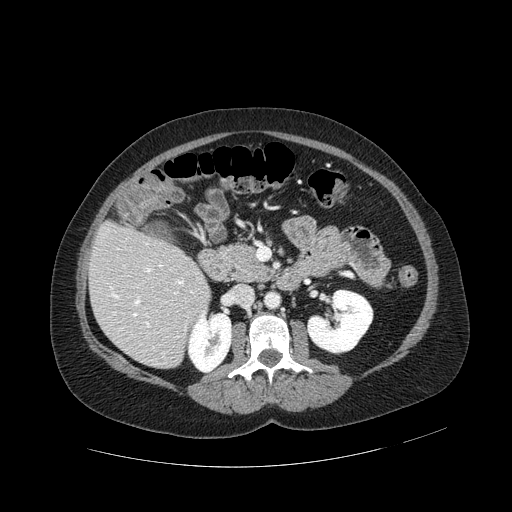

CT image, Abdomen
Pancreas — 226:246:269:282.